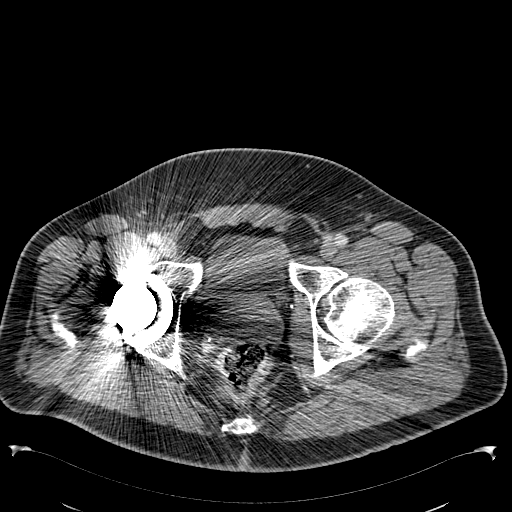
Lower abdomen; CT image

Urinary bladder: <box>199,233,290,293</box>, <box>265,285,281,291</box>.